CT slice | 512x512 px | Liver

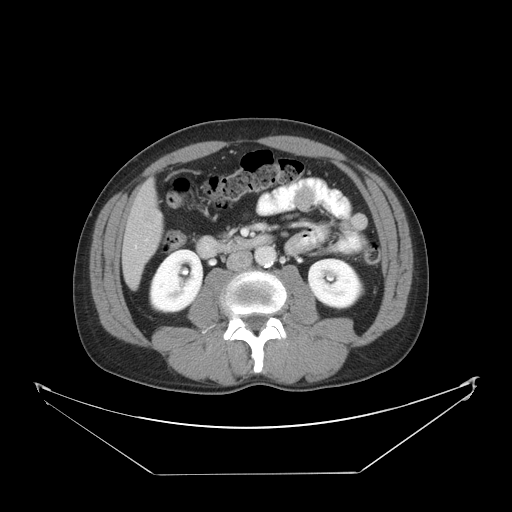

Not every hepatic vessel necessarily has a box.
Hepatic vessel: bounding box x1=135 y1=266 x2=138 y2=269, x1=146 y1=239 x2=147 y2=240.
Liver tumor: bounding box x1=152 y1=213 x2=162 y2=224.